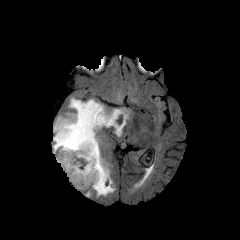
FLAIR magnetic resonance.
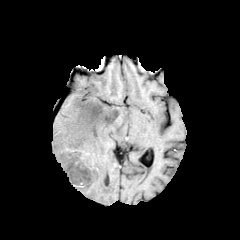
Same slice, T1-weighted MRI.
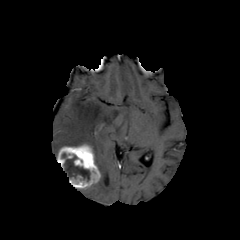
Post-contrast T1-weighted MR.
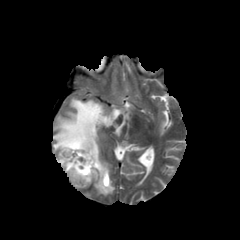
T2-weighted MR image.
<segmentation>
  <enhancing_tumor>(left=56, top=144, right=101, bottom=189)</enhancing_tumor>
  <edema>(left=53, top=97, right=128, bottom=196)</edema>
  <non-enhancing_tumor_core>(left=64, top=156, right=90, bottom=180)</non-enhancing_tumor_core>
</segmentation>